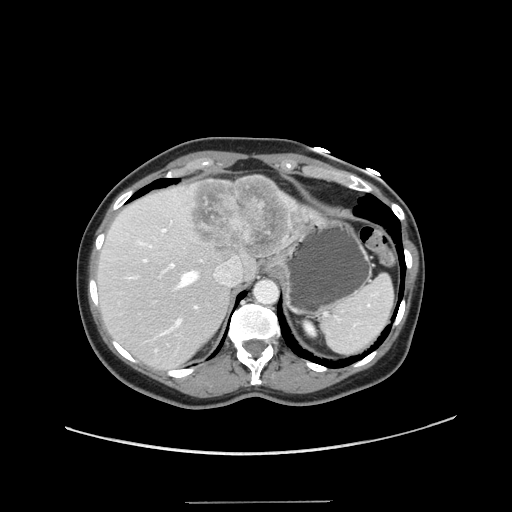 Liver | 512x512 | Computed tomography
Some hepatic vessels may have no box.
<segmentation>
  <liver_tumor>region(188, 177, 290, 258)</liver_tumor>
  <hepatic_vessel>region(162, 228, 166, 231); region(162, 319, 180, 333); region(167, 264, 174, 268); region(144, 259, 146, 260); region(179, 272, 197, 285); region(130, 277, 134, 277); region(195, 306, 197, 307); region(214, 257, 241, 287)</hepatic_vessel>
</segmentation>